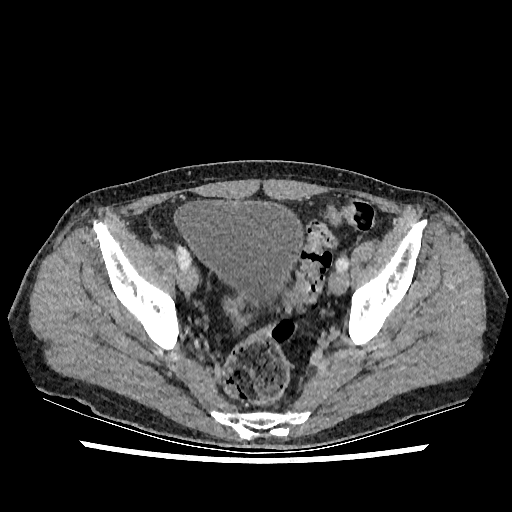
CT image. Lower abdomen.

urinary bladder: l=179, t=199, r=304, b=315